Abdomen; CT slice; Image size 512x512
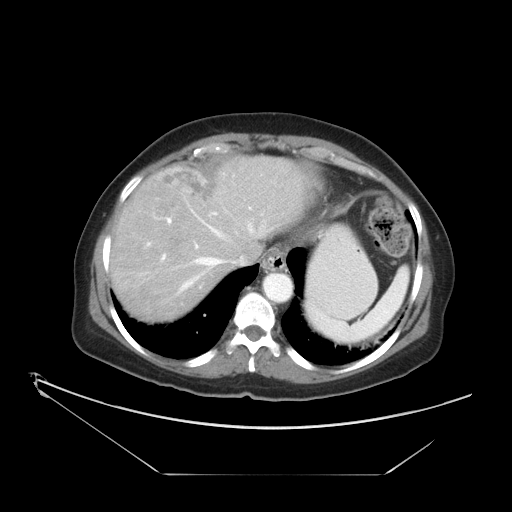
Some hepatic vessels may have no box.
Segmented structures:
• liver tumor: (x1=163, y1=166, x2=222, y2=203)
• hepatic vessel: (x1=195, y1=245, x2=197, y2=247), (x1=162, y1=255, x2=164, y2=259), (x1=181, y1=278, x2=196, y2=289), (x1=148, y1=243, x2=149, y2=244), (x1=167, y1=218, x2=170, y2=222), (x1=196, y1=258, x2=221, y2=265)